CT image; Abdomen; Field of view 492 mm wide, 2.50 mm slice spacing

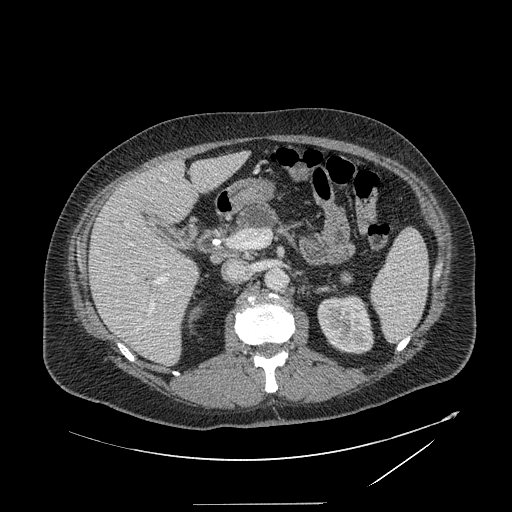

Pancreas = 233, 204, 277, 232.